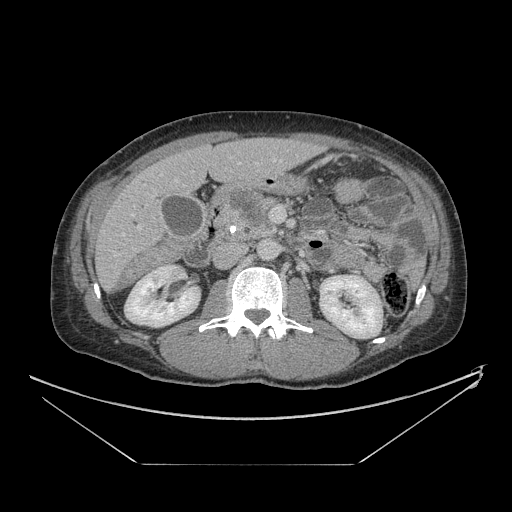
CT image
Pancreatic tumor: bounding box 226,187,265,231.
Pancreas: bounding box 215,187,284,242.